Slice index 236; 512x512; CT image

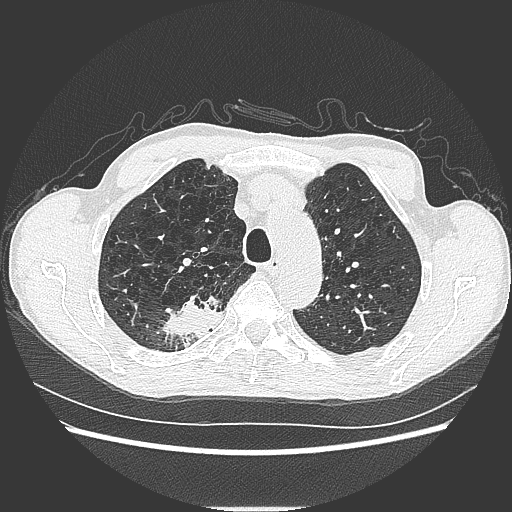
* lung tumor: {"x1": 158, "y1": 294, "x2": 224, "y2": 351}